Slice 27 of 77; CT image

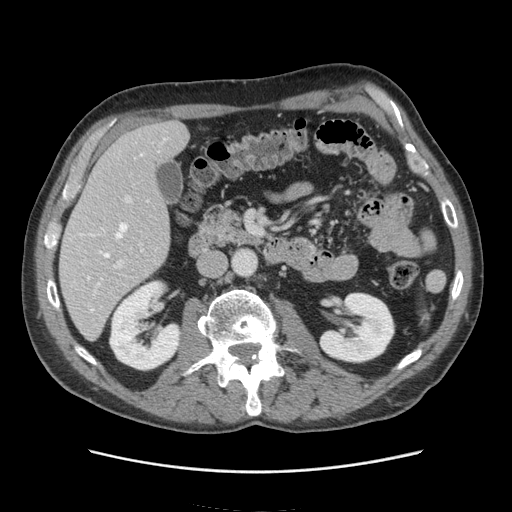

<segmentation>
  <spleen>x1=419, y1=230, x2=435, y2=252</spleen>
</segmentation>